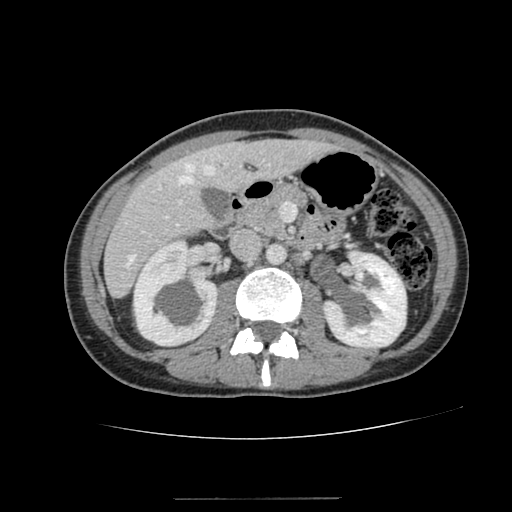
CT slice
The liver is at [104,138,332,296]. 2 kidney regions appear at [324,252,406,347], [134,242,216,345].